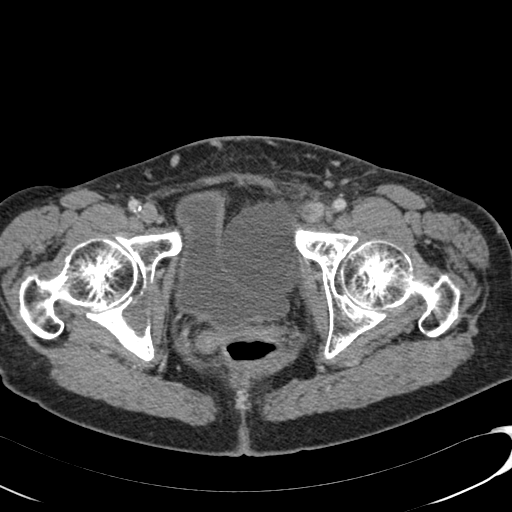

CT scan slice
urinary_bladder:
  - {"x1": 171, "y1": 189, "x2": 289, "y2": 326}